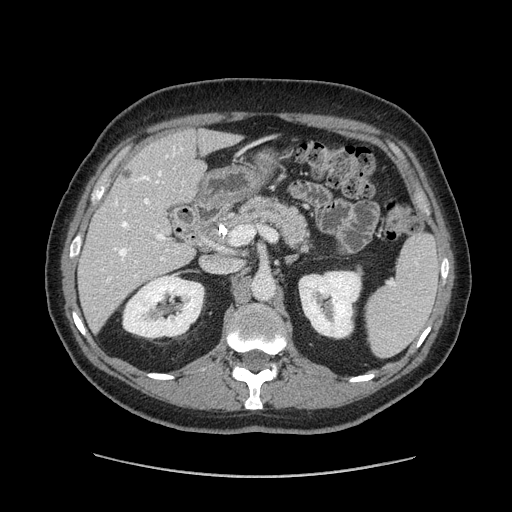
512x512 | CT image
Pancreas: box(229, 197, 309, 250).